Field of view 240 mm wide, 1.00 mm slice spacing. Slice 103/155. Brain.
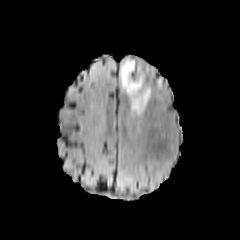
FLAIR MR.
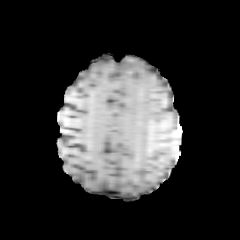
Same slice, T1-weighted MRI.
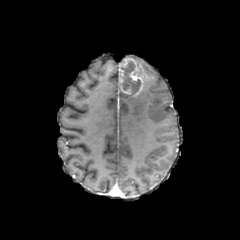
Same slice, post-contrast T1-weighted magnetic resonance.
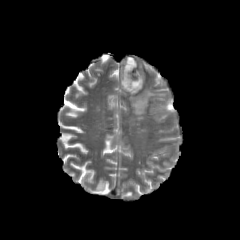
T2-weighted MRI.
Non-enhancing tumor core: x1=120 y1=61 x2=141 y2=95.
Edema: x1=129 y1=69 x2=154 y2=116.
Enhancing tumor: x1=121 y1=58 x2=144 y2=96, x1=119 y1=69 x2=126 y2=84.